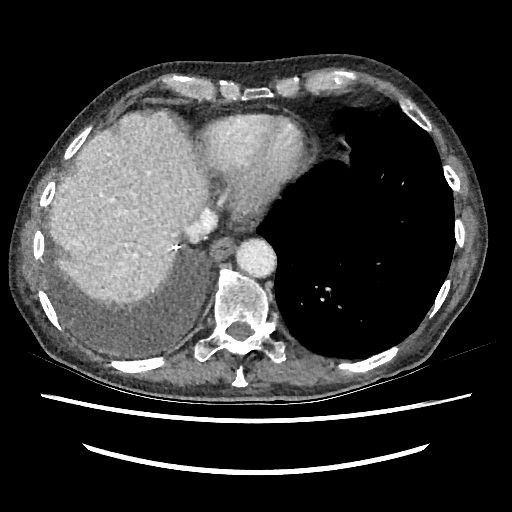
CT image | Liver
Liver — 50,113,206,302.